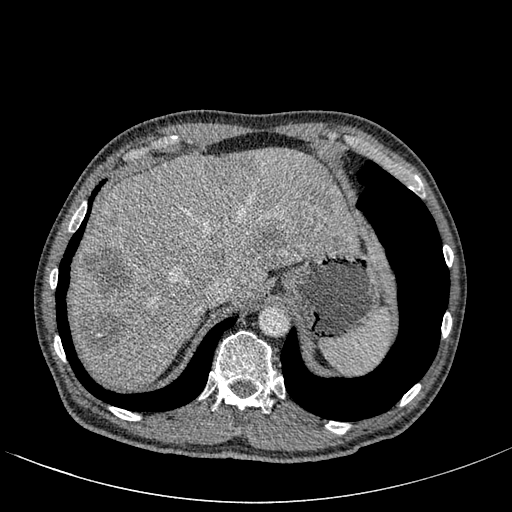
Image size 512x512, CT scan slice

Liver — bbox=[71, 148, 358, 389].
Liver lesion — bbox=[255, 227, 283, 255]; bbox=[208, 161, 233, 185]; bbox=[243, 156, 255, 170]; bbox=[85, 244, 132, 295]; bbox=[215, 248, 222, 260]; bbox=[78, 310, 124, 354]; bbox=[309, 190, 331, 211]; bbox=[108, 217, 116, 226].